CT image; Liver

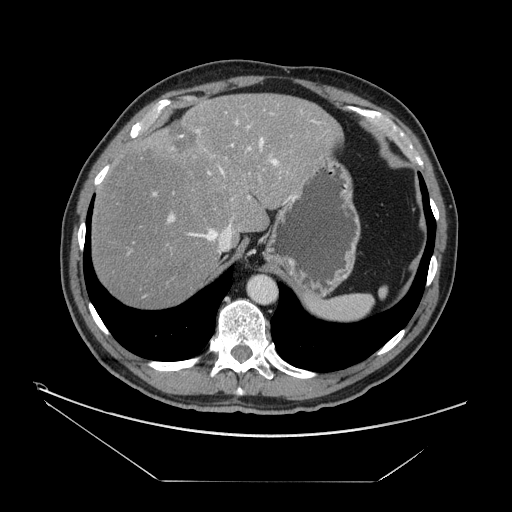

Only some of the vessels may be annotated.
Findings:
- liver tumor: region(167, 121, 196, 153)
- hepatic vessel: region(260, 139, 262, 149); region(248, 147, 250, 149); region(271, 159, 277, 164); region(169, 216, 173, 221); region(220, 169, 222, 172); region(190, 230, 216, 239)